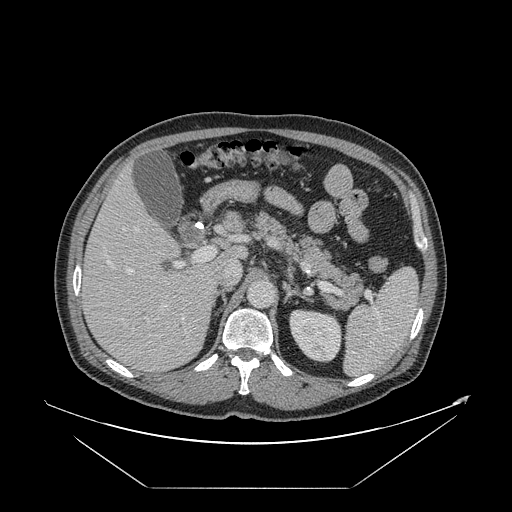

Computed tomography. 512x512 px. Liver.

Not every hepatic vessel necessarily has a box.
12 hepatic vessel regions are located at bbox(225, 260, 239, 277); bbox(123, 228, 124, 229); bbox(143, 317, 148, 322); bbox(107, 256, 112, 267); bbox(231, 280, 233, 283); bbox(135, 228, 138, 231); bbox(175, 261, 183, 266); bbox(127, 268, 132, 273); bbox(193, 247, 214, 261); bbox(124, 324, 126, 326); bbox(209, 287, 215, 292); bbox(162, 305, 165, 307).